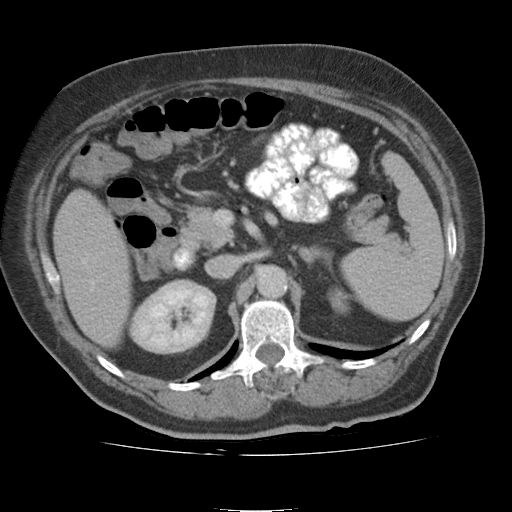
512x512. CT scan slice.

The kidney lies within <bbox>134, 284, 211, 348</bbox>. The liver is at <bbox>54, 202, 127, 346</bbox>.